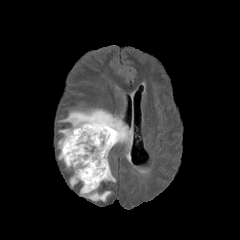
FLAIR MR image.
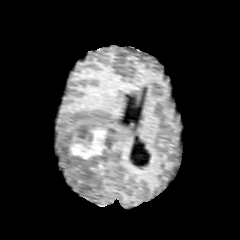
Same slice, T1-weighted MR image.
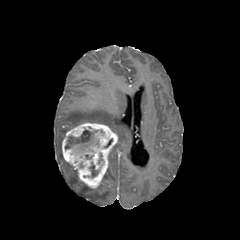
Post-contrast T1-weighted MRI.
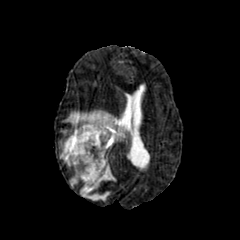
T2-weighted MR.
Head
{"enhancing_tumor": ["61, 121, 119, 190"], "non-enhancing_tumor_core": ["66, 130, 92, 148"], "edema": ["60, 109, 132, 143", "69, 175, 78, 186", "80, 185, 110, 201", "104, 167, 115, 181"]}